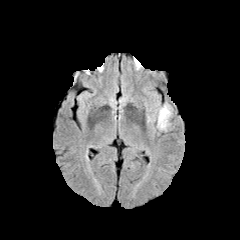
FLAIR magnetic resonance.
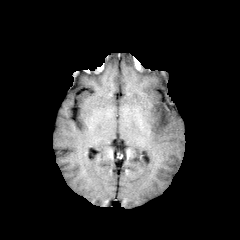
T1-weighted magnetic resonance.
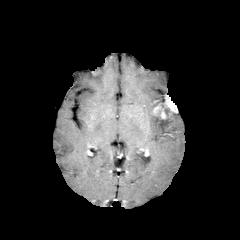
Post-contrast T1-weighted magnetic resonance of the same slice.
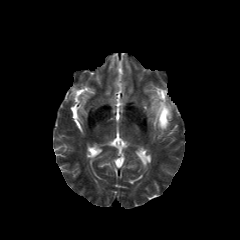
Same slice, T2-weighted MR image.
Head.
Annotated regions:
* edema: (157,117,170,130)
* enhancing tumor: (152,97,176,119)